240x240. Head. Field of view 240x240 mm.
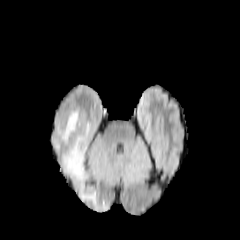
FLAIR MR.
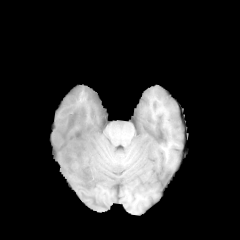
T1-weighted MR image.
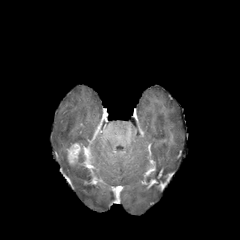
Post-contrast T1-weighted magnetic resonance.
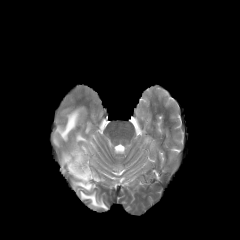
T2-weighted magnetic resonance of the same slice.
<segmentation>
  <edema>74,135,86,144; 54,111,82,151; 60,150,105,208</edema>
  <enhancing_tumor>65,142,82,165</enhancing_tumor>
</segmentation>